FLAIR magnetic resonance.
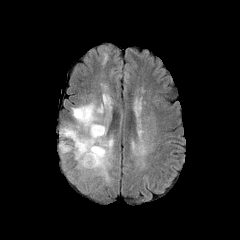
T1-weighted MR.
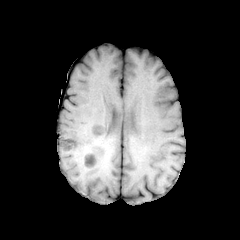
Post-contrast T1-weighted magnetic resonance.
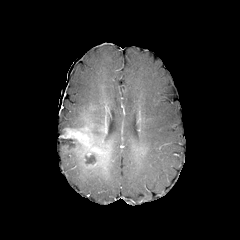
T2-weighted MRI.
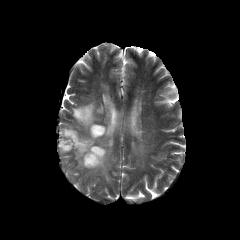
Head.
{
  "edema": [
    "bbox=[59, 84, 113, 181]"
  ],
  "enhancing_tumor": [
    "bbox=[89, 137, 101, 155]",
    "bbox=[66, 130, 87, 143]"
  ],
  "non-enhancing_tumor_core": [
    "bbox=[67, 133, 109, 167]",
    "bbox=[60, 128, 71, 138]",
    "bbox=[104, 106, 109, 133]"
  ]
}